CT image | Liver
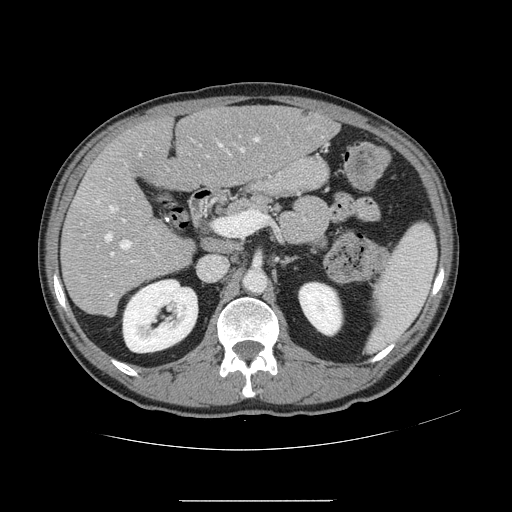

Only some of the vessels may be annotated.
Annotated regions:
• hepatic vessel: 109:292:112:295, 240:147:243:151, 218:143:222:146, 110:205:117:211, 105:234:112:241, 228:152:230:155, 111:253:113:255, 121:240:130:248, 131:260:135:261, 122:219:124:221, 84:235:85:236, 255:138:259:140